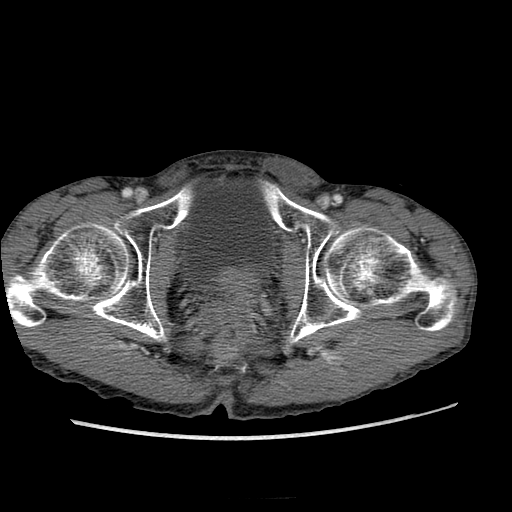 CT image, Image size 512x512
urinary_bladder:
  - [175, 175, 281, 285]